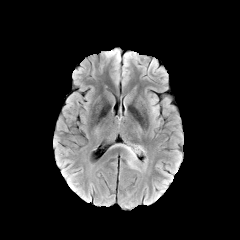
FLAIR MR.
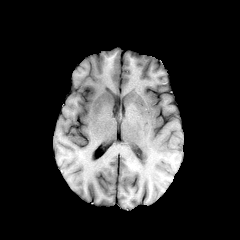
T1-weighted magnetic resonance.
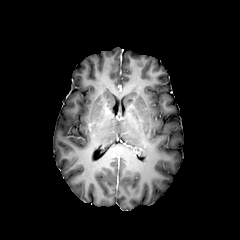
Post-contrast T1-weighted MR of the same slice.
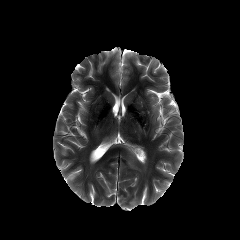
T2-weighted magnetic resonance.
Head. 240x240.
non-enhancing tumor core: box=[120, 144, 136, 160] | edema: box=[127, 156, 137, 168]; box=[150, 97, 159, 117]